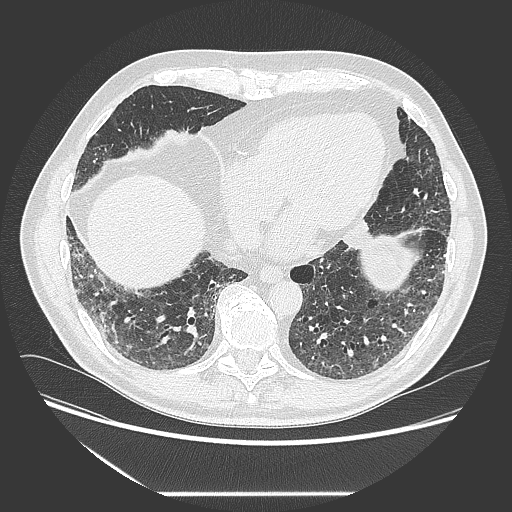

Computed tomography. Thorax. 512x512 px.

Lung tumor — {"x1": 339, "y1": 219, "x2": 373, "y2": 251}.